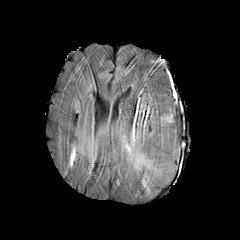
FLAIR MR.
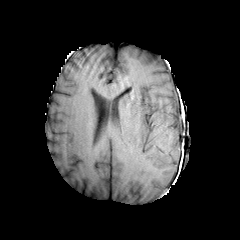
Same slice, T1-weighted MRI.
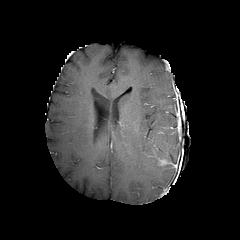
Post-contrast T1-weighted MR image of the same slice.
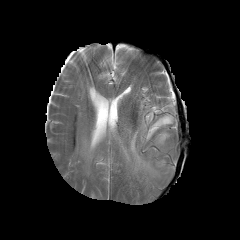
Same slice, T2-weighted MR image.
2 edema regions are located at [128,107,173,152], [136,152,143,165].